Image size 512x512 | CT image | Image width 314 mm 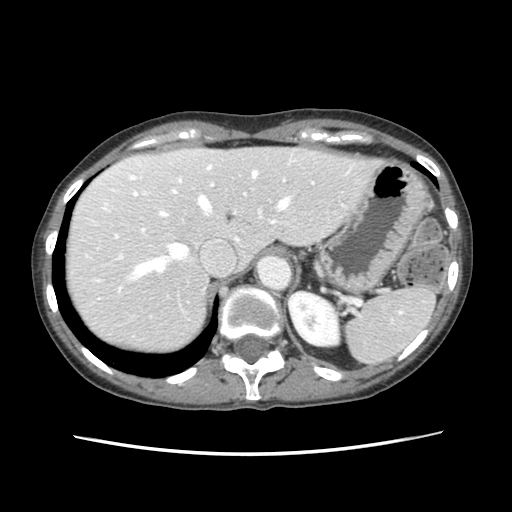 * spleen: [346,287,433,362]